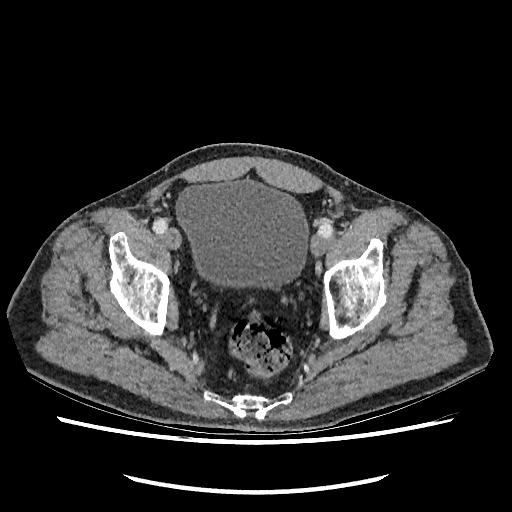 Computed tomography, Lower abdomen, 512x512 px
urinary bladder: left=176, top=179, right=308, bottom=287